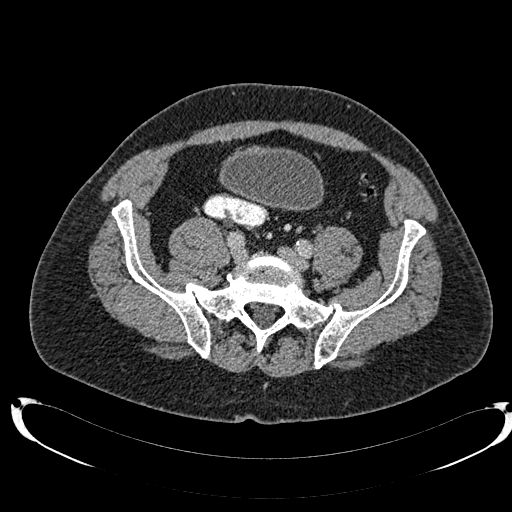 512x512. CT slice.

urinary_bladder:
  - bbox(226, 150, 322, 207)